Field of view 404x404 mm | Computed tomography | 512x512 px | Slice index 142
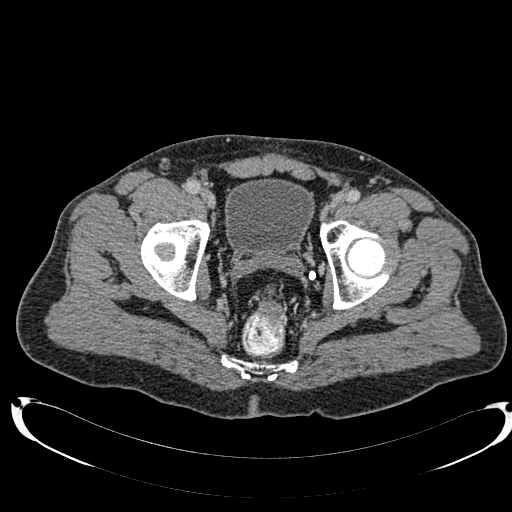 Urinary bladder at [x1=224, y1=178, x2=315, y2=264].